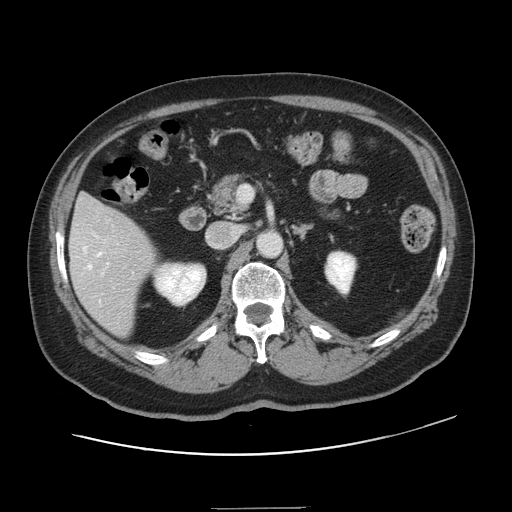 Liver | Computed tomography
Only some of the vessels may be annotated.
4 hepatic vessel regions appear at x1=107, y1=262, x2=108, y2=263; x1=88, y1=265, x2=91, y2=268; x1=83, y1=247, x2=86, y2=252; x1=96, y1=253, x2=101, y2=256.